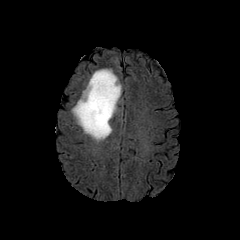
FLAIR MRI.
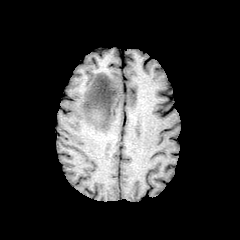
T1-weighted MR image of the same slice.
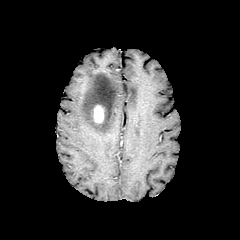
Post-contrast T1-weighted MRI of the same slice.
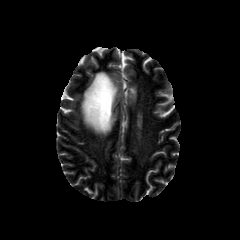
T2-weighted MR.
Brain
Annotated regions:
• edema: 70 68 121 140
• enhancing tumor: 93 105 104 122